Slice 66 of 537; 512x512; Computed tomography

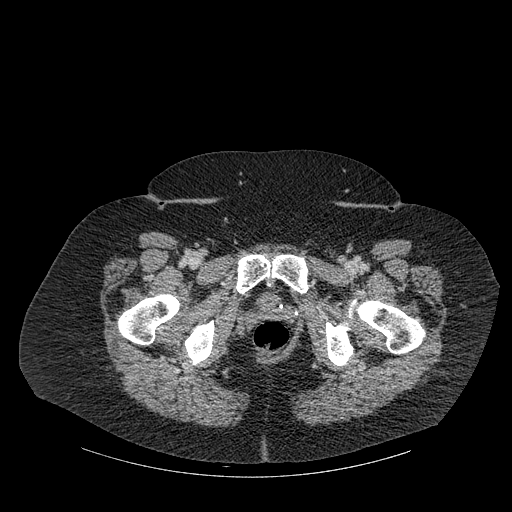

6 bone regions are bounded by box=[326, 322, 353, 365]; box=[356, 300, 425, 353]; box=[348, 299, 357, 318]; box=[236, 255, 308, 293]; box=[118, 294, 179, 344]; box=[185, 320, 214, 364].